Brain | 240x240 px
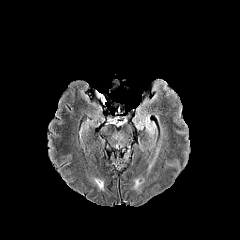
FLAIR MR.
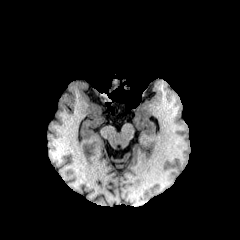
T1-weighted magnetic resonance of the same slice.
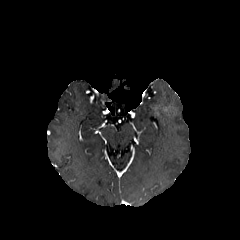
Post-contrast T1-weighted magnetic resonance.
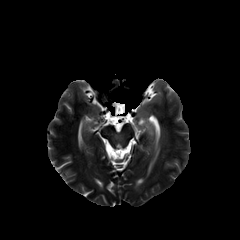
T2-weighted MR image of the same slice.
The edema is located at x1=136, y1=117, x2=154, y2=134.